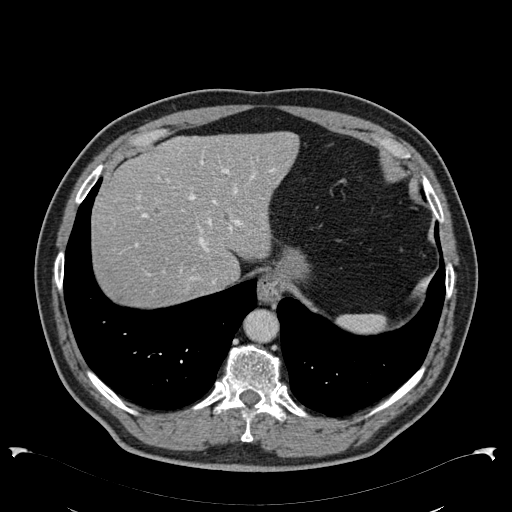 CT slice

Liver: bounding box x1=91 y1=132 x2=299 y2=306.